Slice 132/155. Brain.
FLAIR magnetic resonance.
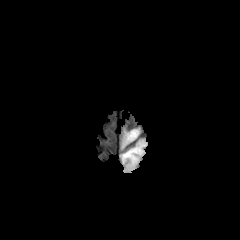
T1-weighted magnetic resonance.
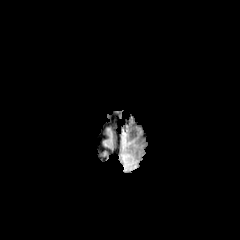
Post-contrast T1-weighted magnetic resonance.
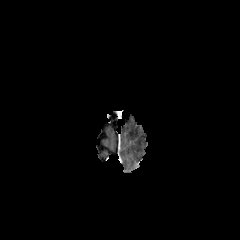
T2-weighted MR image.
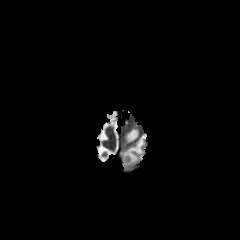
2 edema regions are located at <box>126,129,139,143</box>, <box>120,140,147,169</box>.